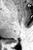
MRI | Image size 33x50
* posterior hippocampus: (9,40,18,43)